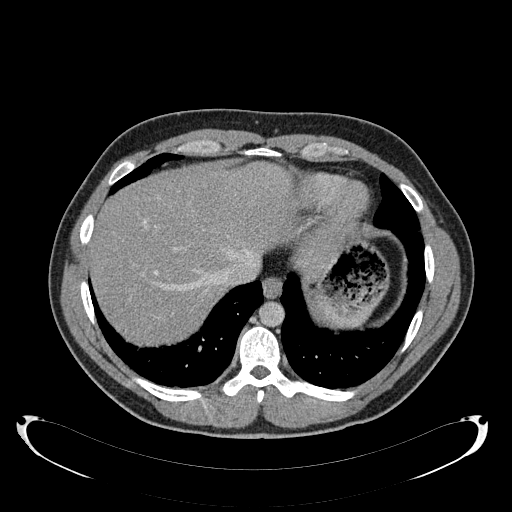
CT slice. 512x512 px. Segmented structures:
• liver: 298, 239, 329, 276; 89, 162, 291, 344